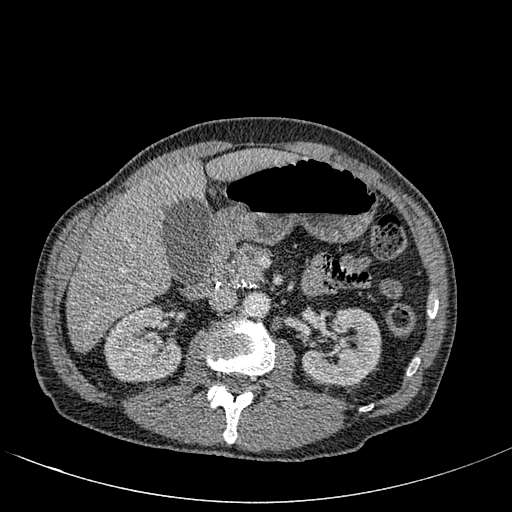
CT slice. Image size 512x512.
{
  "liver": [
    "(x1=67, y1=149, x2=292, y2=351)"
  ],
  "kidney": [
    "(x1=302, y1=308, x2=380, y2=385)",
    "(x1=303, y1=324, x2=309, y2=335)",
    "(x1=104, y1=306, x2=180, y2=381)"
  ]
}